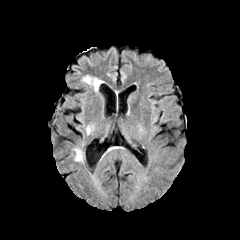
FLAIR magnetic resonance.
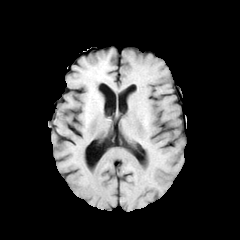
T1-weighted MR image.
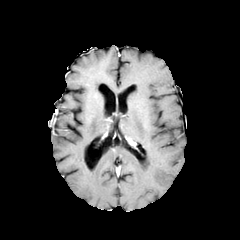
Post-contrast T1-weighted MRI of the same slice.
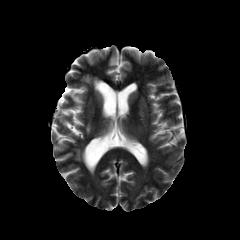
Same slice, T2-weighted MR image.
Brain
3 edema regions are bounded by 82 76 103 92, 86 125 93 134, 74 148 83 161.